CT slice
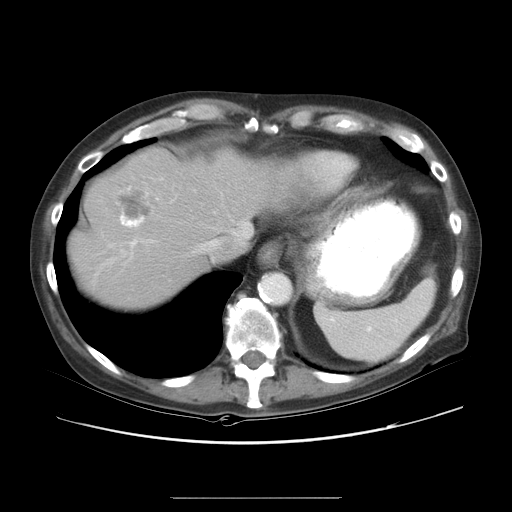
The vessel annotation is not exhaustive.
<segmentation>
  <hepatic_vessel>rect(242, 222, 250, 236); rect(145, 192, 147, 195); rect(199, 240, 218, 250); rect(122, 251, 124, 254)</hepatic_vessel>
  <liver_tumor>rect(121, 190, 148, 218)</liver_tumor>
</segmentation>